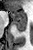
MRI slice
anterior_hippocampus:
  - bbox=[10, 11, 25, 21]
posterior_hippocampus:
  - bbox=[13, 21, 26, 31]